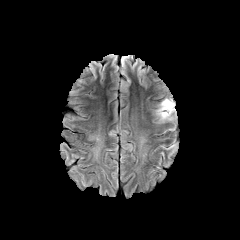
FLAIR magnetic resonance.
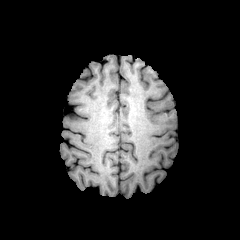
Same slice, T1-weighted MRI.
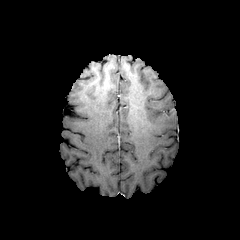
Post-contrast T1-weighted magnetic resonance.
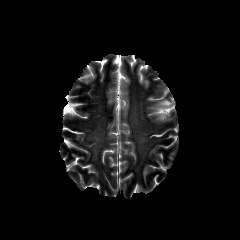
T2-weighted MR.
edema:
  - [x1=156, y1=98, x2=175, y2=121]